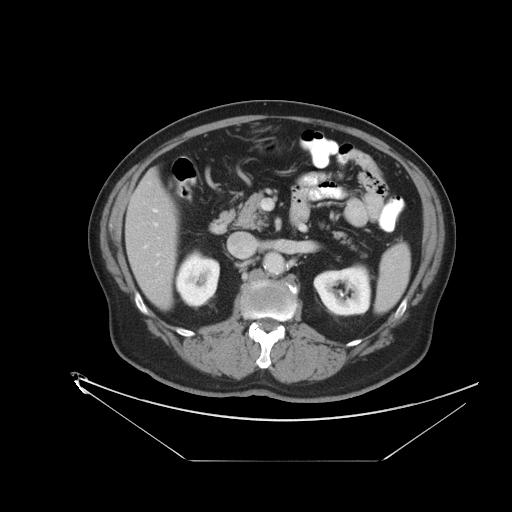

Abdomen | CT | 512x512

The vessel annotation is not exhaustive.
Hepatic vessel = (x1=157, y1=253, x2=159, y2=255), (x1=153, y1=209, x2=156, y2=211), (x1=154, y1=223, x2=157, y2=225).